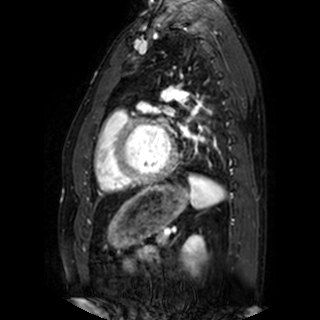
MRI slice, Cardiac

left_atrium:
  - x1=179 y1=124 x2=188 y2=135